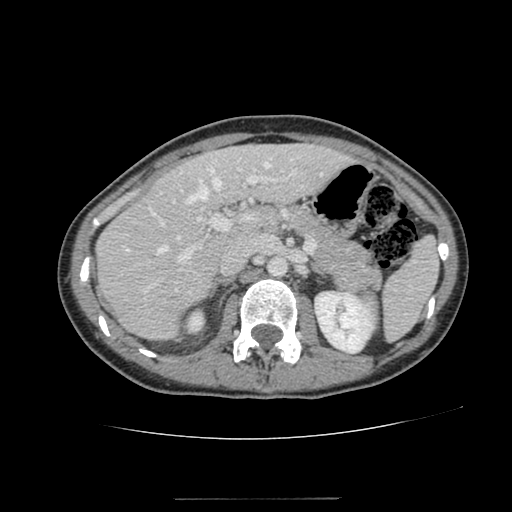 CT scan slice
{
  "liver": [
    "(96,142,356,338)"
  ],
  "kidney": [
    "(315,292,373,353)",
    "(190,314,202,330)"
  ]
}